CT image, 512x512 px 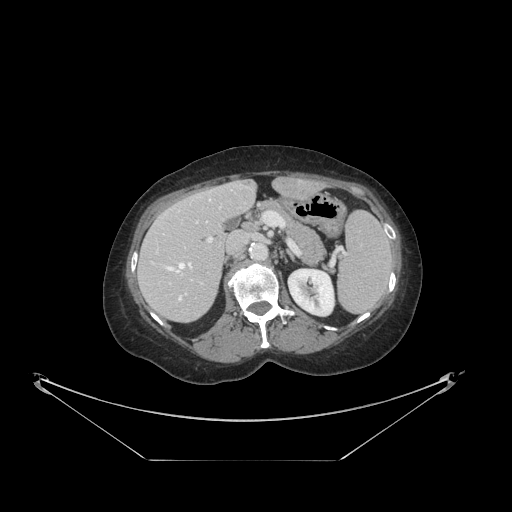
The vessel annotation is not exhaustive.
6 hepatic vessel regions are located at 179:297:180:300, 196:221:197:222, 263:210:281:226, 188:263:191:268, 164:263:183:272, 207:237:212:241.